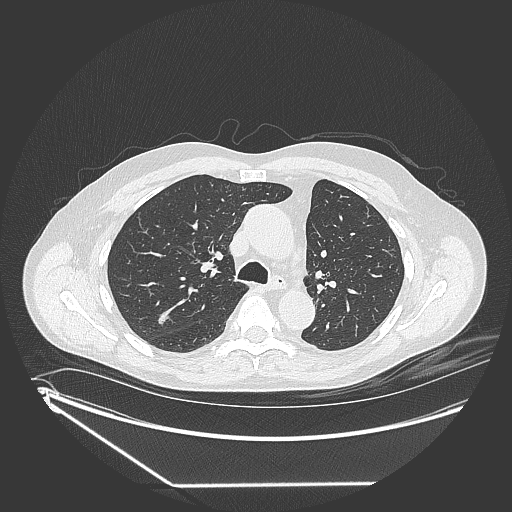

512x512 px | CT slice
{"lung_tumor": ["[158, 313, 169, 323]"]}